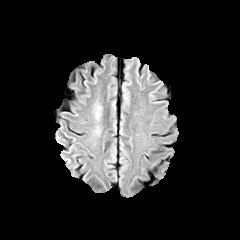
FLAIR magnetic resonance.
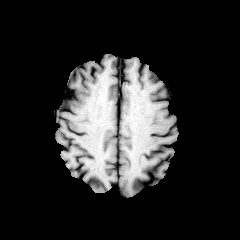
T1-weighted MRI.
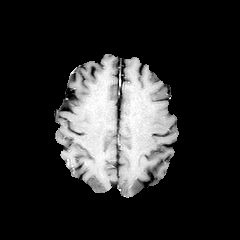
Post-contrast T1-weighted MR of the same slice.
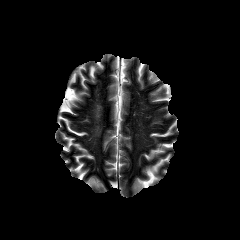
T2-weighted MR.
240x240 px
The edema lies within bbox=[94, 104, 101, 120].